Head. Slice 108/155.
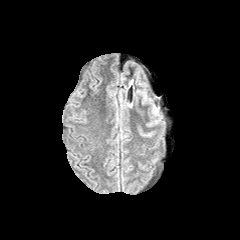
FLAIR MR.
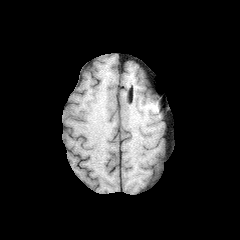
T1-weighted MR.
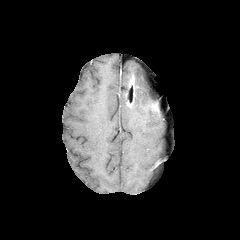
Post-contrast T1-weighted MR of the same slice.
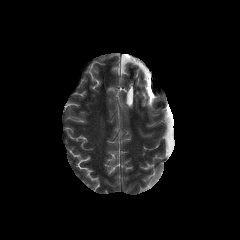
Same slice, T2-weighted MR image.
The edema appears at [132,78,151,104].